Slice 40/51; Liver; CT image 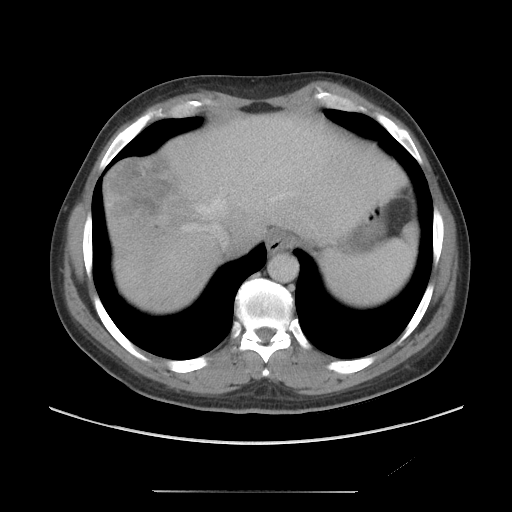

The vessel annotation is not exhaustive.
Segmented structures:
- hepatic vessel: 199,196,224,213; 220,187,221,189; 271,192,294,201; 183,224,210,231
- liver tumor: 106,158,180,217